FLAIR MRI.
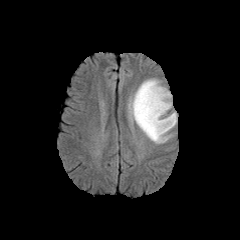
T1-weighted MRI.
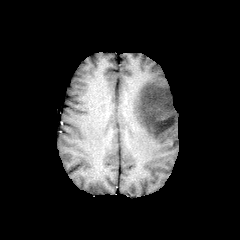
Post-contrast T1-weighted MRI.
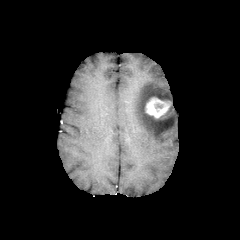
T2-weighted MR image.
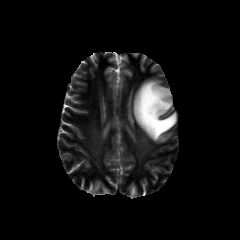
Head
<segmentation>
  <edema>[129, 78, 177, 144]</edema>
  <enhancing_tumor>[145, 97, 171, 118]</enhancing_tumor>
</segmentation>